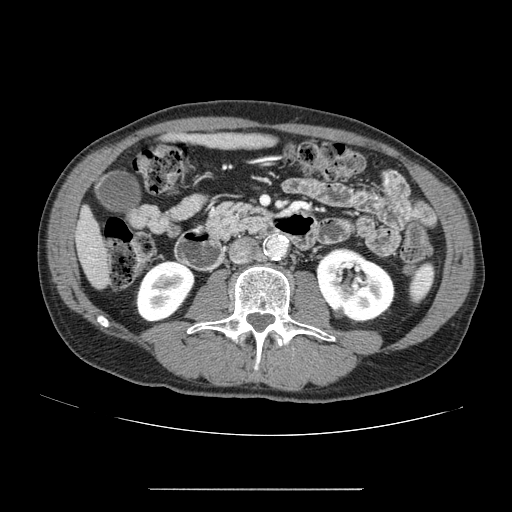
Abdomen | CT
Findings:
• pancreas: 208:201:271:240